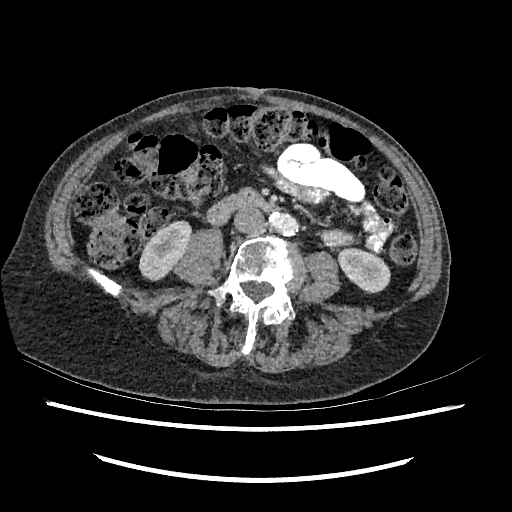

CT slice | 512x512 px

kidney:
  - <bbox>339, 249, 389, 292</bbox>
  - <bbox>141, 224, 189, 279</bbox>